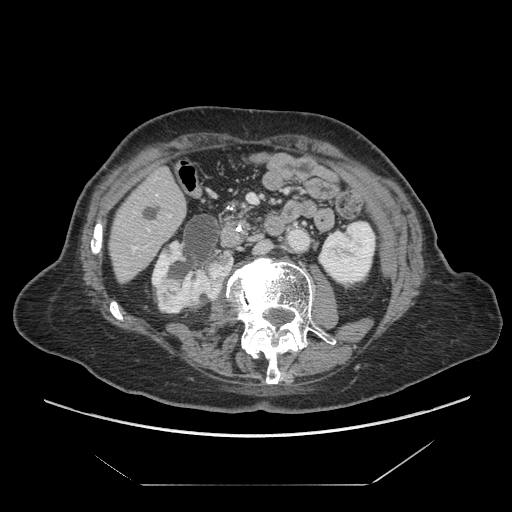
512x512 | CT scan slice
Pancreas: 216, 196, 255, 224.